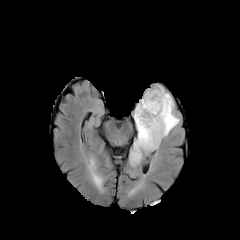
FLAIR MRI.
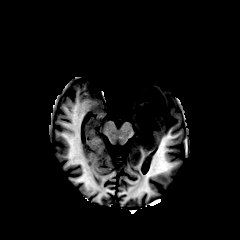
T1-weighted MRI.
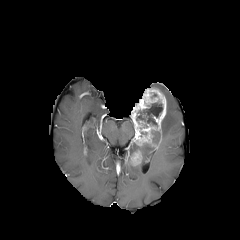
Post-contrast T1-weighted MR image of the same slice.
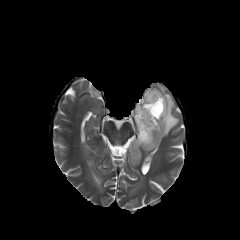
T2-weighted MR of the same slice.
Brain.
Edema: bounding box <bbox>130, 84, 179, 154</bbox>.
Enhancing tumor: bounding box <bbox>132, 88, 166, 146</bbox>.
Non-enhancing tumor core: bounding box <bbox>143, 102, 162, 126</bbox>, <bbox>136, 112, 146, 121</bbox>.